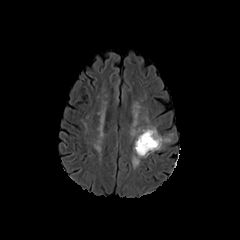
FLAIR MRI.
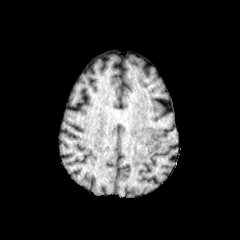
T1-weighted MRI.
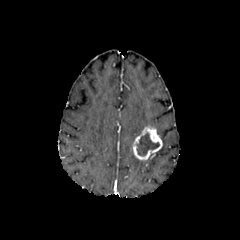
Post-contrast T1-weighted MRI of the same slice.
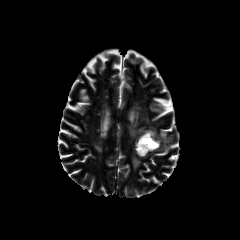
Same slice, T2-weighted MR.
Brain, 240x240 px
4 edema regions appear at [132,103,149,123], [129,126,143,139], [159,138,171,150], [131,154,141,170]. The enhancing tumor is located at [132,124,162,160]. The non-enhancing tumor core lies within [135,133,159,156].